Field of view 437x437 mm. Slice 517/896. Computed tomography.

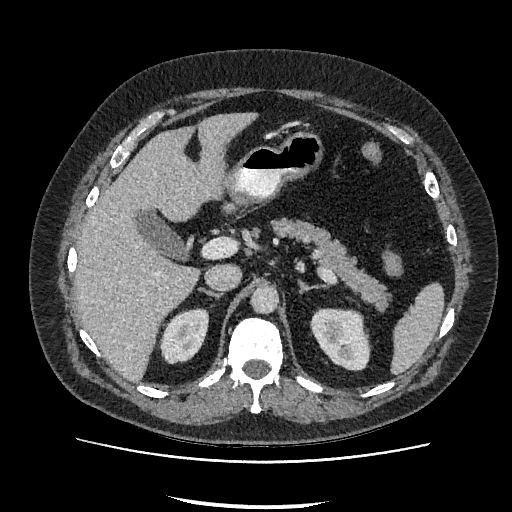

Liver: bbox(76, 113, 256, 382).
Kidney: bbox(312, 310, 368, 369); bbox(162, 310, 207, 361).